Slice 326 of 461. Liver. CT image.
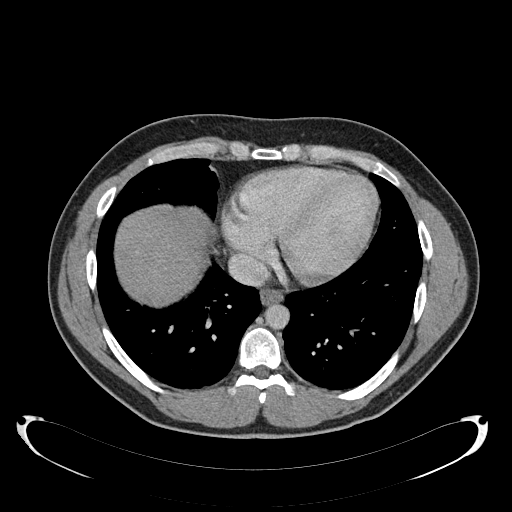 Segmented structures:
* liver: <bbox>116, 208, 208, 302</bbox>